Brain
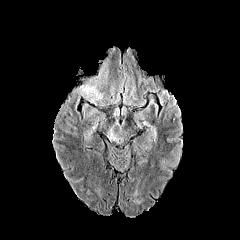
FLAIR MR.
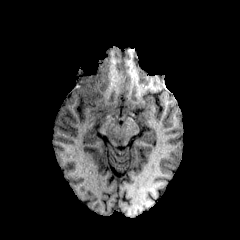
T1-weighted magnetic resonance of the same slice.
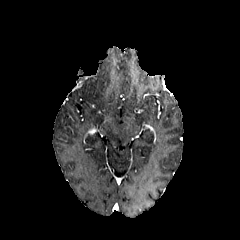
Post-contrast T1-weighted MRI.
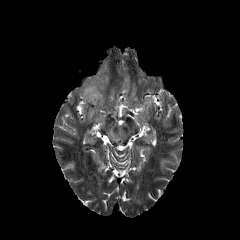
T2-weighted MR image.
Segmented structures:
- edema: 77:70:106:105